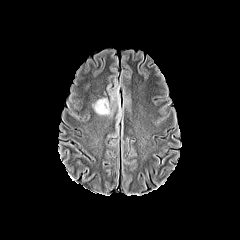
FLAIR MRI.
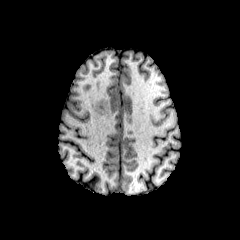
Same slice, T1-weighted magnetic resonance.
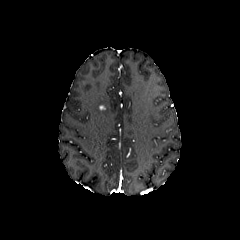
Post-contrast T1-weighted MRI.
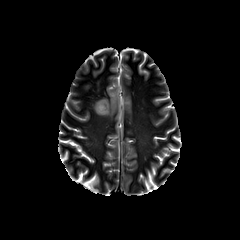
T2-weighted magnetic resonance of the same slice.
240x240 | Brain
<segmentation>
  <edema>box=[93, 97, 116, 116]</edema>
</segmentation>